Lower abdomen, CT image, Field of view 382x382 mm, 512x512 px
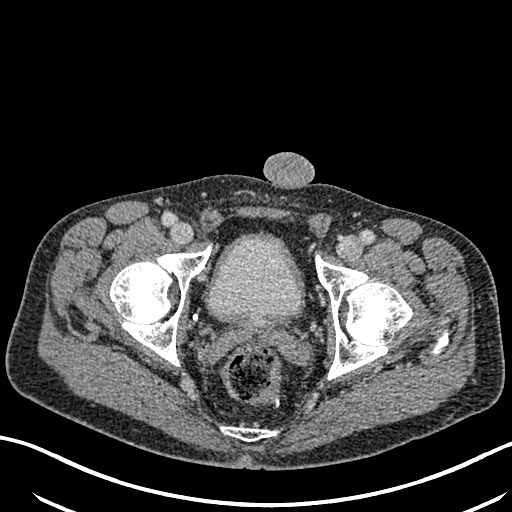 Segmented structures:
- urinary bladder: region(209, 235, 300, 328)